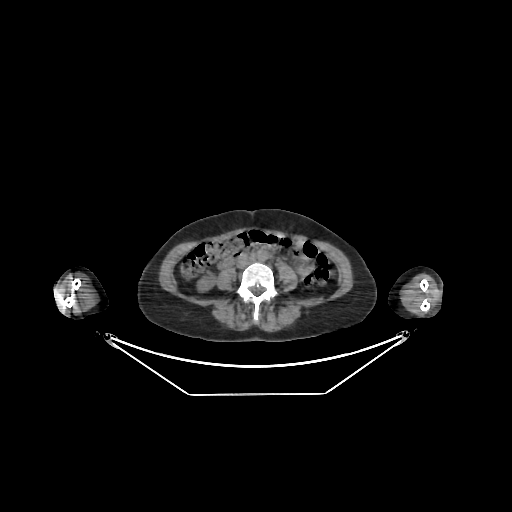
CT slice | Image size 512x512
kidney:
  - x1=197 y1=271 x2=217 y2=292